CT | Abdomen | Slice 408 of 519 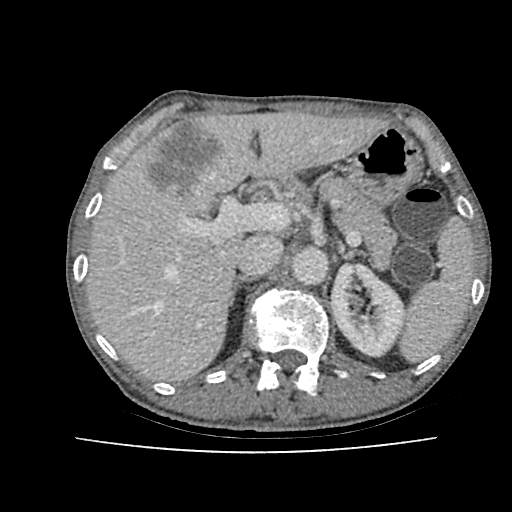
The kidney lies within bbox=[331, 265, 403, 355]. The liver is at bbox=[89, 113, 381, 379]. The hepatic lesion appears at bbox=[146, 124, 222, 200].